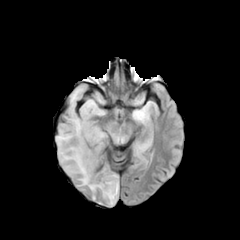
FLAIR MRI.
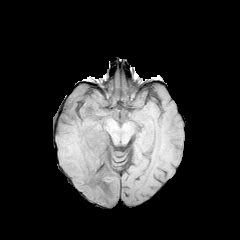
T1-weighted magnetic resonance of the same slice.
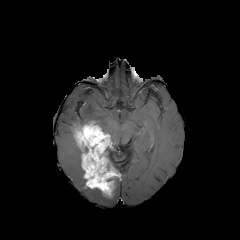
Post-contrast T1-weighted MR.
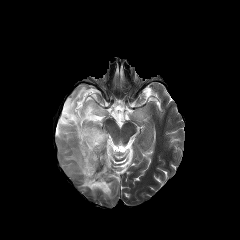
Same slice, T2-weighted magnetic resonance.
Brain
Non-enhancing tumor core: bounding box x1=97 y1=146 x2=115 y2=172, x1=106 y1=178 x2=116 y2=195, x1=71 y1=115 x2=97 y2=145.
Edema: bounding box x1=91 y1=178 x2=119 y2=204, x1=56 y1=86 x2=105 y2=175, x1=132 y1=108 x2=146 y2=121.
Enhancing tumor: bounding box x1=74 y1=122 x2=118 y2=196.